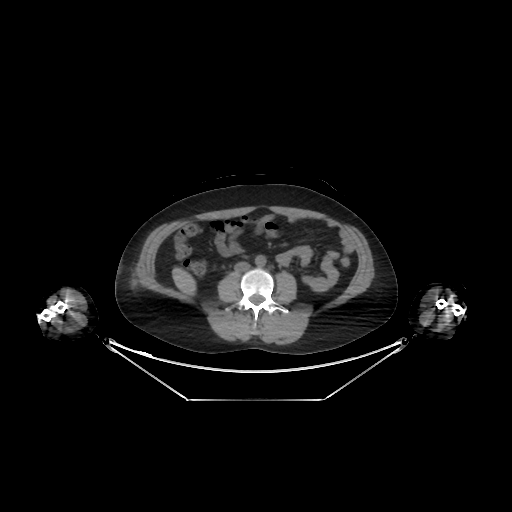
Computed tomography, 512x512
The liver appears at 172:267:196:297.